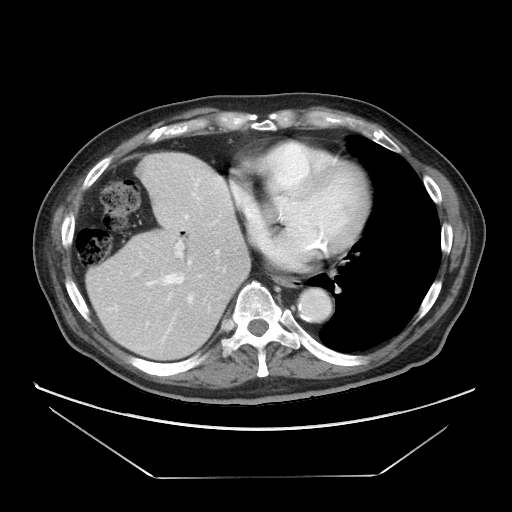
512x512. CT scan slice.

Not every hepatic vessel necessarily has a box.
Hepatic vessel at (x1=188, y1=260, x2=191, y2=264), (x1=146, y1=272, x2=183, y2=285), (x1=174, y1=240, x2=183, y2=257), (x1=166, y1=293, x2=171, y2=300), (x1=188, y1=294, x2=192, y2=303).